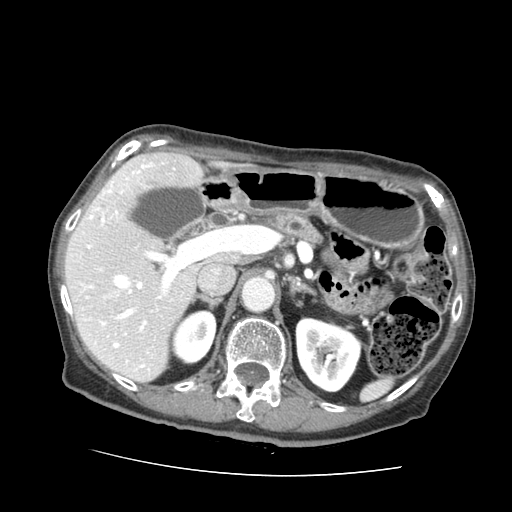

512x512 | CT | Abdomen
{"pancreas": ["270 213 325 250"]}